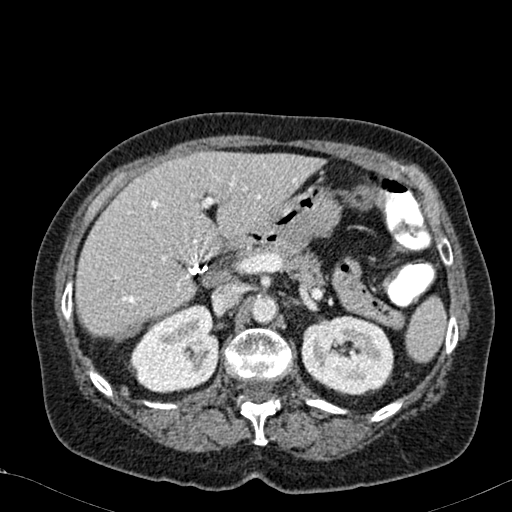
Abdomen. Image size 512x512. CT scan slice. {
  "liver": [
    "(left=77, top=152, right=324, bottom=339)"
  ],
  "kidney": [
    "(left=131, top=305, right=218, bottom=392)",
    "(left=302, top=317, right=392, bottom=394)"
  ]
}